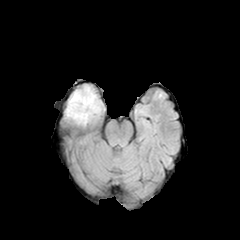
FLAIR MR image.
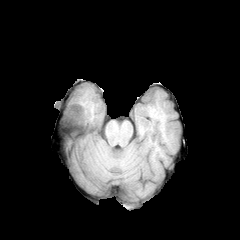
T1-weighted MRI.
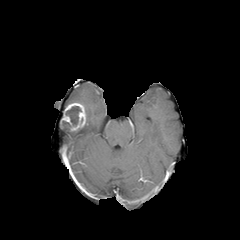
Post-contrast T1-weighted MR.
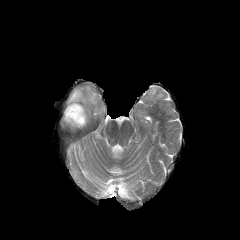
T2-weighted MR image.
Brain
The edema is located at 67,84,105,126. The enhancing tumor appears at 59,103,86,130. The non-enhancing tumor core appears at 66,106,80,125.